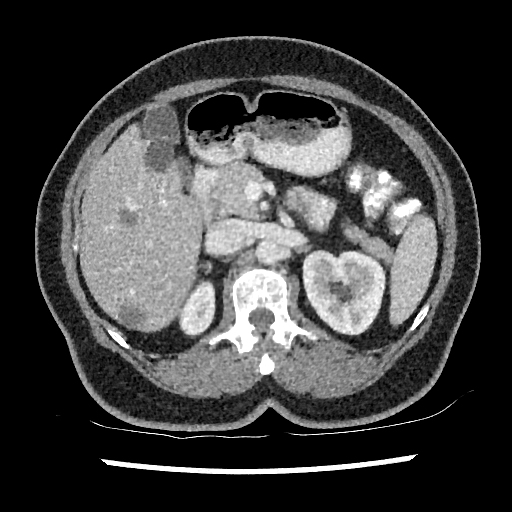 512x512 px | CT

Kidney at 299:251:384:334, 181:283:214:334.
Liver lesion at 118:303:144:325, 145:142:172:169, 120:210:136:224.
Liver at 80:126:200:329.